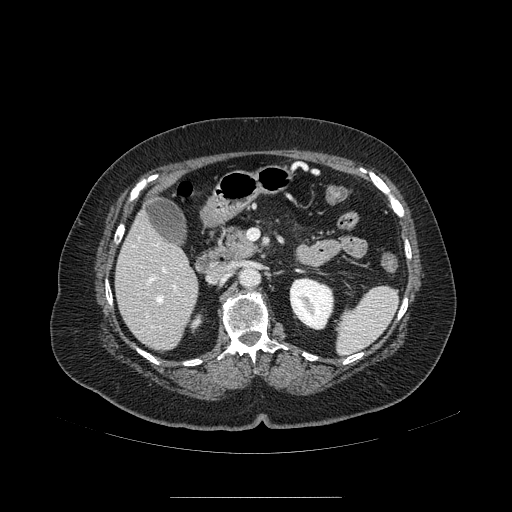 CT scan slice

The pancreas is at 222,225,260,263.